512x512 | Abdomen | Computed tomography

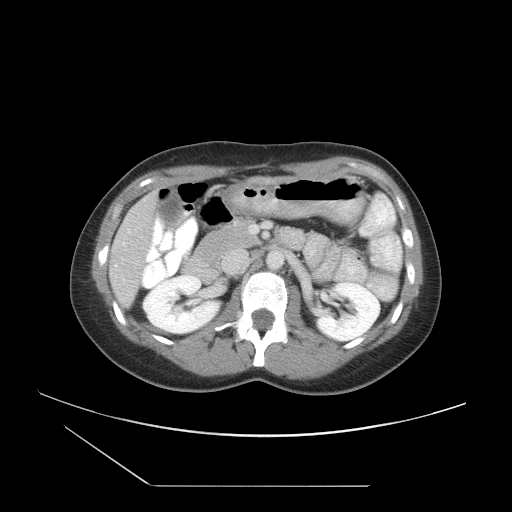
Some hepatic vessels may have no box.
{"hepatic_vessel": ["x1=142 y1=280 x2=143 y2=283", "x1=145 y1=257 x2=148 y2=260", "x1=144 y1=268 x2=145 y2=270"]}